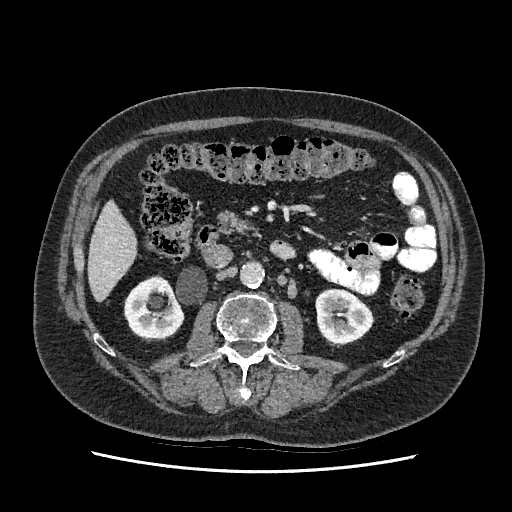 512x512 px; CT slice
kidney:
  - bbox=[316, 290, 372, 342]
  - bbox=[125, 278, 182, 337]
liver:
  - bbox=[89, 202, 136, 299]